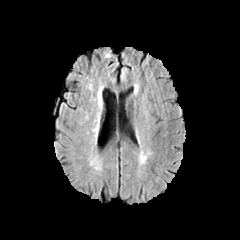
FLAIR MR.
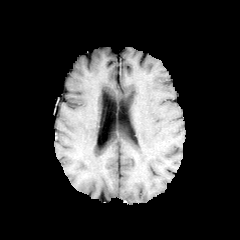
Same slice, T1-weighted MR.
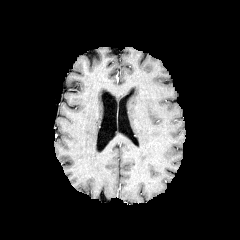
Post-contrast T1-weighted MR.
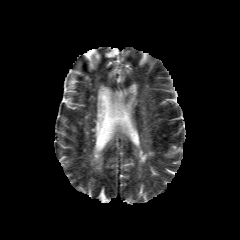
T2-weighted MR image.
edema: 138 153 145 163